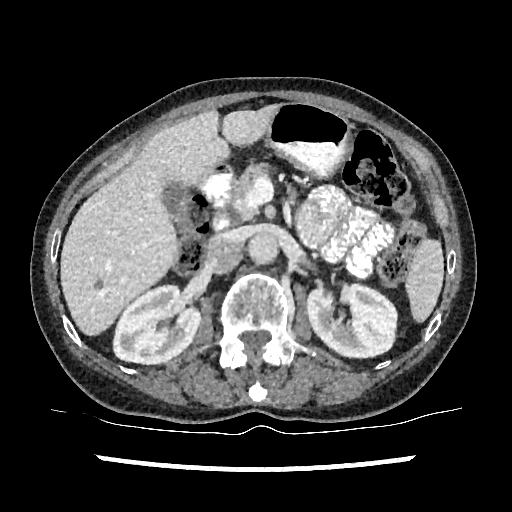 Computed tomography
kidney:
  - <bbox>112, 286, 199, 363</bbox>
  - <bbox>308, 284, 396, 356</bbox>
liver:
  - <bbox>62, 110, 228, 334</bbox>
  - <bbox>222, 105, 279, 144</bbox>
focal_liver_lesion:
  - <bbox>95, 281, 103, 289</bbox>